FLAIR MR image.
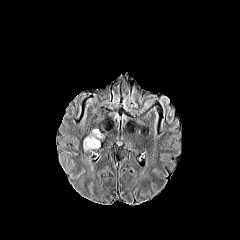
T1-weighted magnetic resonance.
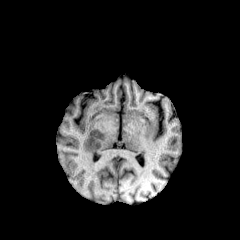
Post-contrast T1-weighted MRI.
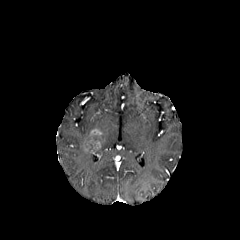
T2-weighted MR image.
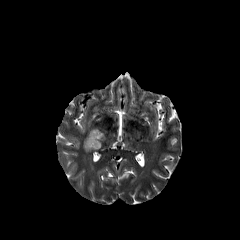
Head. 240x240.
Segmented structures:
* non-enhancing tumor core: (92,134,104,142)
* enhancing tumor: (83,128,101,153)